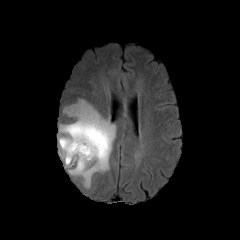
FLAIR MR image.
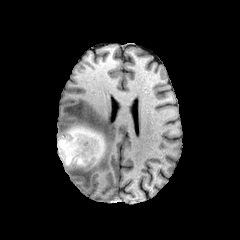
T1-weighted magnetic resonance.
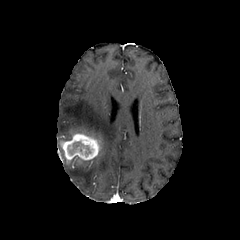
Same slice, post-contrast T1-weighted MR image.
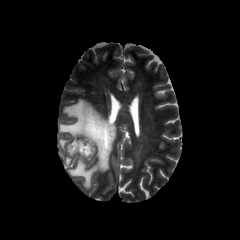
T2-weighted MR image.
240x240
Enhancing tumor: (63, 134, 98, 160).
Non-enhancing tumor core: (67, 140, 93, 157), (74, 155, 89, 164), (59, 126, 104, 157).
Edema: (59, 98, 116, 187).